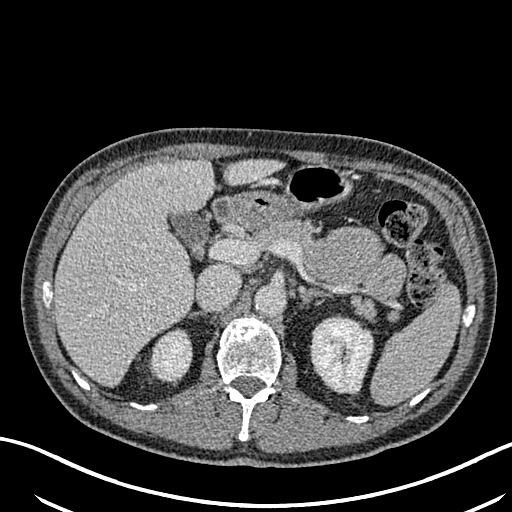

CT image; 512x512
Hepatic lesion: (155,177,167,187).
Kidney: (312,318,372,391), (153,331,191,380).
Liver: (224,159,281,185), (55,160,213,385).